Slice 115 of 164. Field of view 469x469 mm. Image size 512x512. CT image. 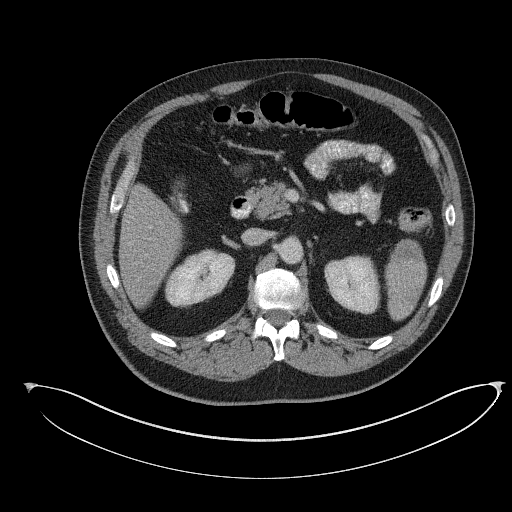

pancreas:
  - 254:182:288:219